Computed tomography. Field of view 700 mm wide, 3.27 mm slice spacing. 512x512. Slice 508 of 552.

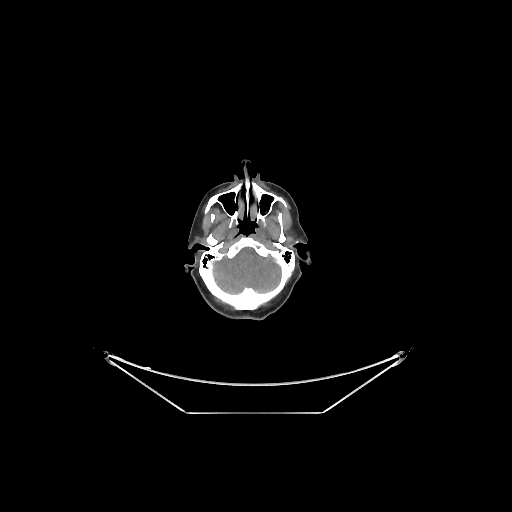
The brain is located at [x1=213, y1=247, x2=281, y2=293].